Slice index 50; Image size 240x240; Image width 240 mm
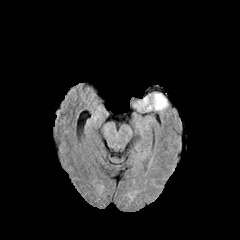
FLAIR magnetic resonance.
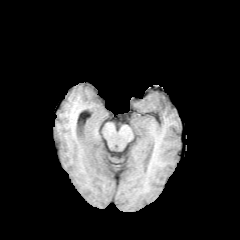
T1-weighted MR image.
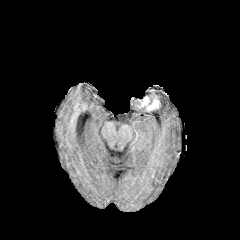
Same slice, post-contrast T1-weighted magnetic resonance.
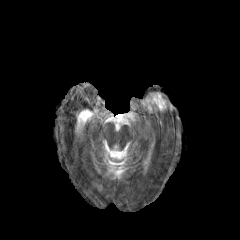
T2-weighted magnetic resonance.
edema:
  - (138, 93, 168, 110)
enhancing_tumor:
  - (147, 99, 158, 110)